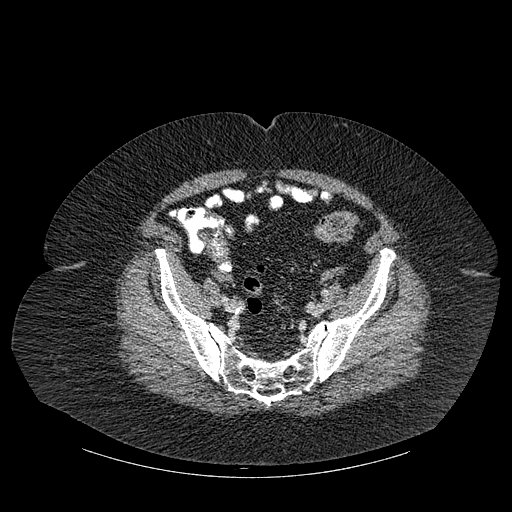

CT slice

<segmentation>
  <bone>[223, 189, 241, 200], [155, 248, 395, 405]</bone>
</segmentation>